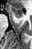

MRI slice

Anterior hippocampus: box(11, 7, 22, 17).